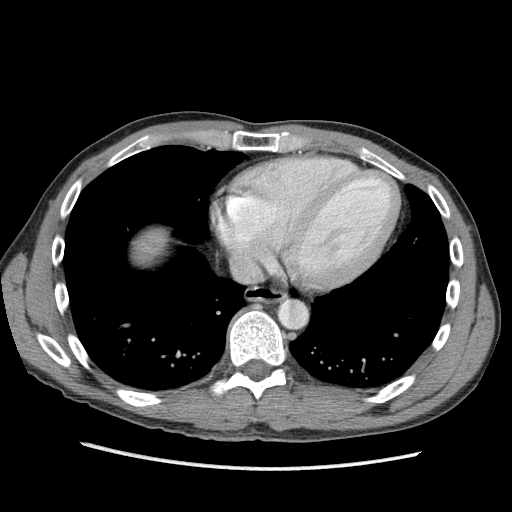

512x512; CT slice
Annotated regions:
• liver: bbox(132, 229, 167, 263)